FLAIR MR image.
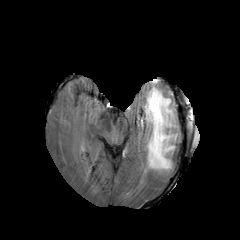
T1-weighted MR image.
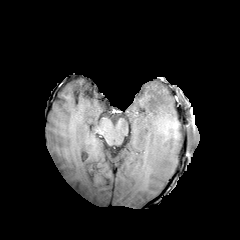
Post-contrast T1-weighted MRI.
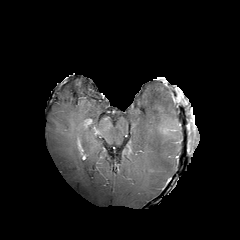
T2-weighted magnetic resonance.
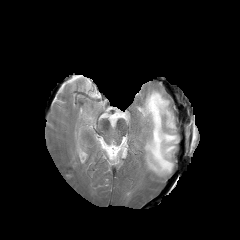
240x240 px.
Edema = x1=137, y1=82, x2=179, y2=175.